FLAIR MR image.
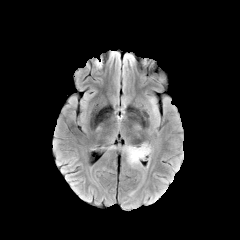
T1-weighted MR.
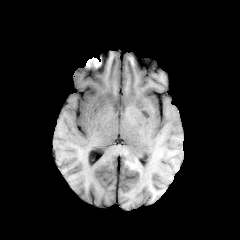
Post-contrast T1-weighted MR image.
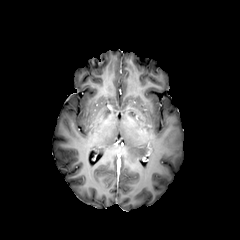
T2-weighted MRI.
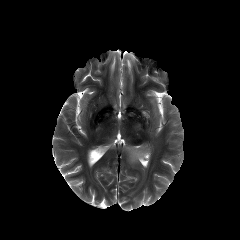
Image size 240x240
edema: rect(123, 143, 152, 163); rect(149, 98, 159, 123)